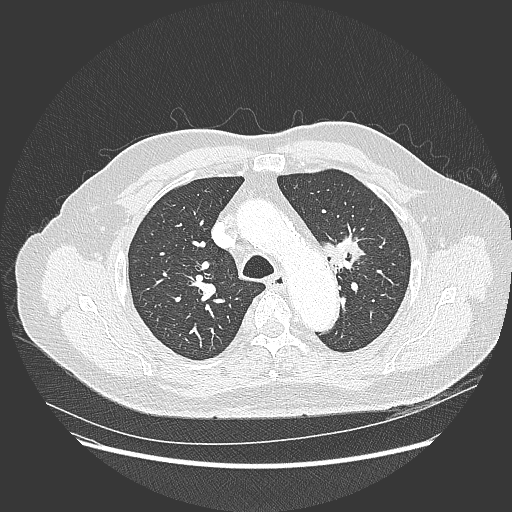
Lung; CT image
lung_tumor:
  - box(320, 234, 365, 272)